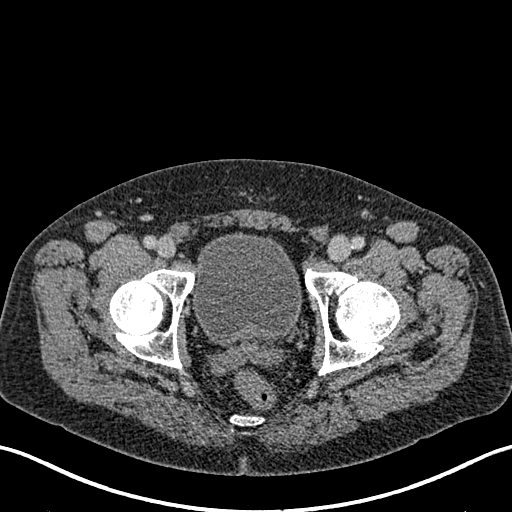 Lower abdomen | Computed tomography
The urinary bladder is located at (x1=193, y1=232, x2=301, y2=338).